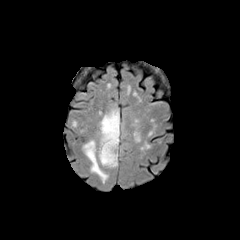
FLAIR magnetic resonance.
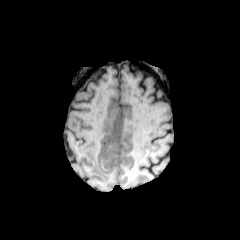
T1-weighted magnetic resonance.
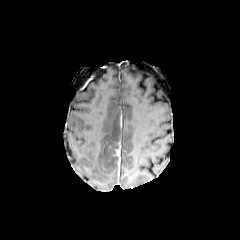
Post-contrast T1-weighted MR of the same slice.
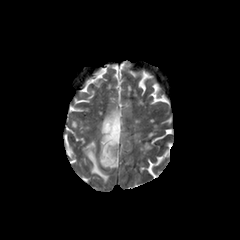
Same slice, T2-weighted MR image.
Brain.
edema: region(82, 107, 120, 182) | enhancing tumor: region(116, 143, 121, 168) | non-enhancing tumor core: region(109, 142, 118, 166)